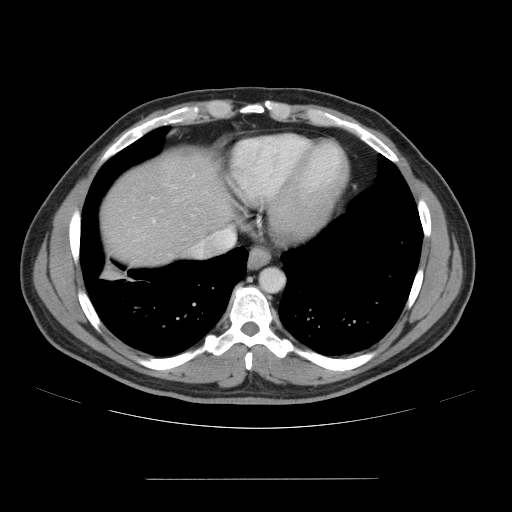

CT scan slice; Liver
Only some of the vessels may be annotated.
The hepatic vessel is at bbox(153, 219, 154, 222).